Head. Field of view 240x240 mm. Slice 94/155.
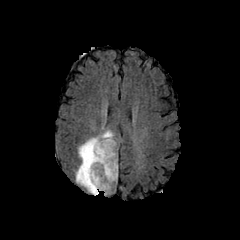
FLAIR MRI.
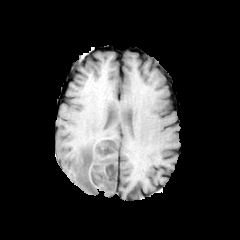
T1-weighted MR image of the same slice.
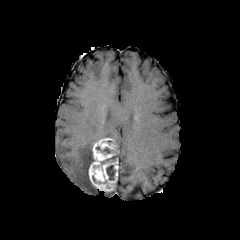
Same slice, post-contrast T1-weighted MR.
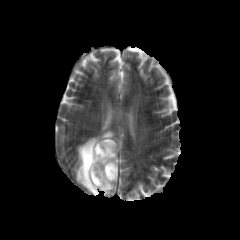
T2-weighted magnetic resonance.
enhancing_tumor:
  - x1=88 y1=137 x2=118 y2=193
edema:
  - x1=75 y1=129 x2=114 y2=195
non-enhancing_tumor_core:
  - x1=106 y1=165 x2=114 y2=180